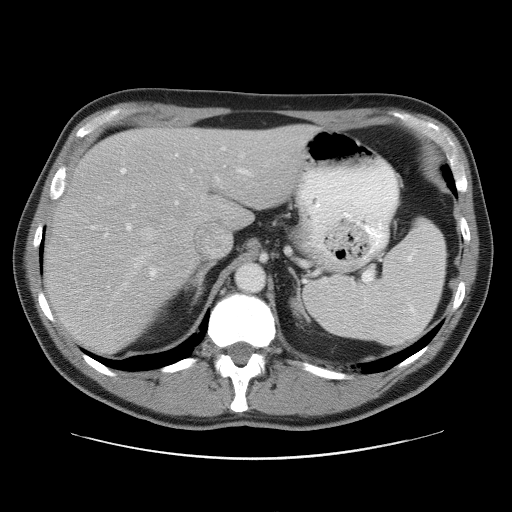
Abdomen; 512x512 px; CT scan slice
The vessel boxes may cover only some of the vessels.
The top 15 hepatic vessel regions (of 17) appear at 120, 169, 125, 173; 235, 168, 254, 176; 126, 224, 130, 229; 215, 202, 232, 212; 150, 268, 158, 276; 90, 226, 97, 229; 130, 203, 135, 208; 134, 253, 150, 269; 131, 270, 134, 273; 103, 231, 107, 238; 190, 169, 192, 172; 143, 228, 151, 238; 174, 200, 178, 205; 199, 193, 209, 218; 215, 177, 219, 183.